MRI slice. 320x320 px.

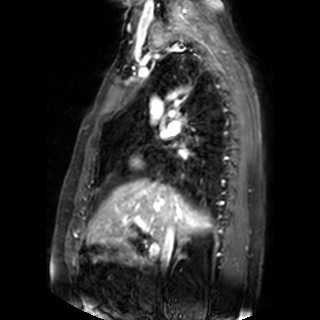
The left atrium is bounded by 179, 147, 186, 155.